Image size 512x512, Abdomen, CT image 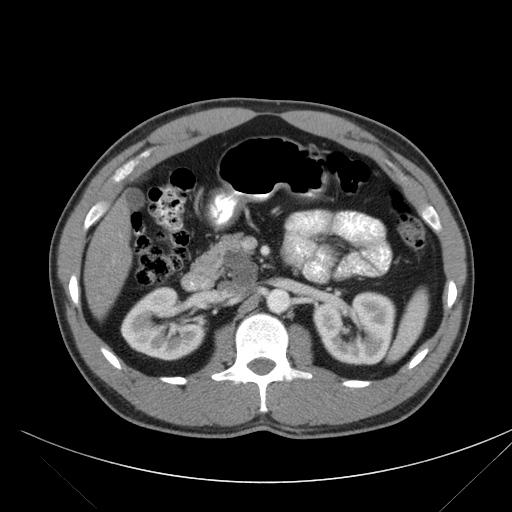 Segmented structures:
* pancreatic tumor: box(223, 249, 257, 287)
* pancreas: box(204, 233, 259, 282)